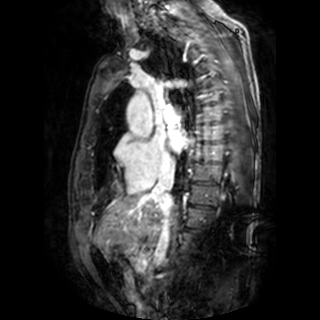
Cardiac, MRI
Left atrium — (169,130,188,153).